Computed tomography.

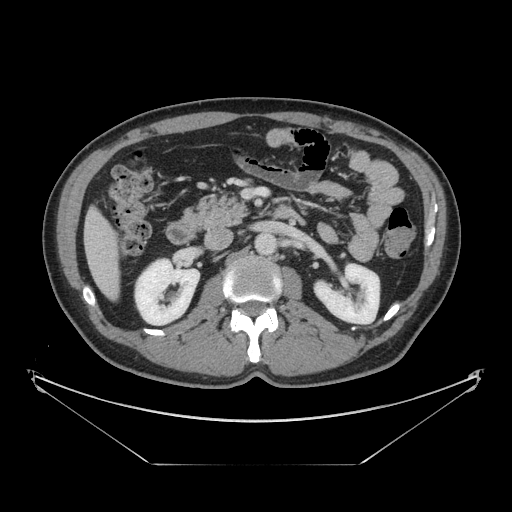

pancreas:
  - bbox(184, 195, 248, 229)